Field of view 240x240 mm; Head; Slice 82 of 155
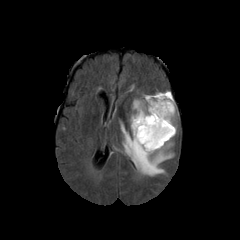
FLAIR MRI.
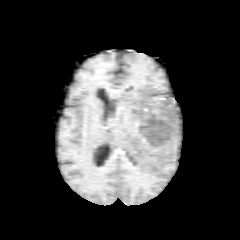
T1-weighted magnetic resonance of the same slice.
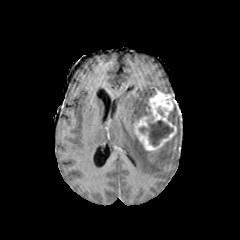
Same slice, post-contrast T1-weighted MRI.
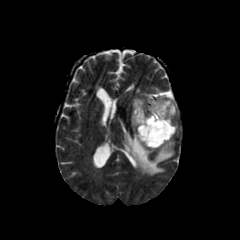
T2-weighted MR.
Edema — l=121, t=94, r=173, b=175.
Enhancing tumor — l=133, t=92, r=177, b=151.
Non-enhancing tumor core — l=148, t=116, r=173, b=145.